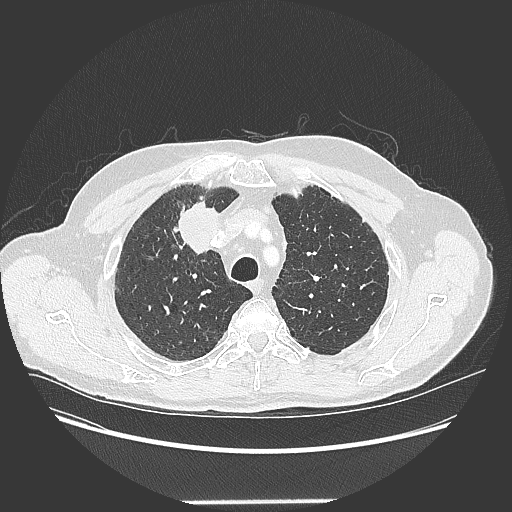
Chest. CT slice. - lung tumor: x1=174, y1=196, x2=218, y2=253